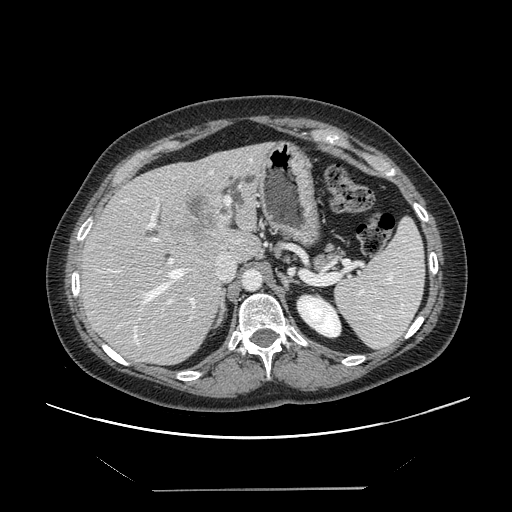
CT

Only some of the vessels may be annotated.
Findings:
• liver tumor: 172 177 220 240
• hepatic vessel: 215 250 235 280, 106 270 118 271, 189 298 196 318, 137 268 190 320, 150 238 158 240, 167 299 172 303, 147 198 158 228, 134 334 136 341, 167 259 173 265, 222 246 223 249, 230 238 242 242, 210 172 211 173, 94 270 98 273